FLAIR MR image.
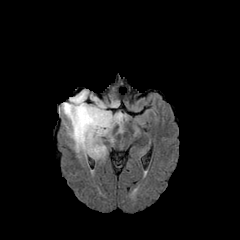
T1-weighted MRI.
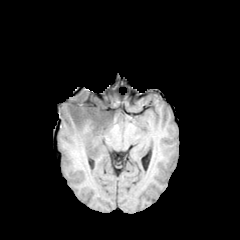
Post-contrast T1-weighted MR.
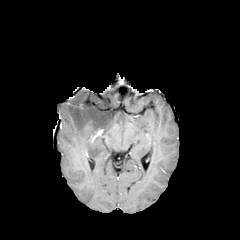
T2-weighted magnetic resonance.
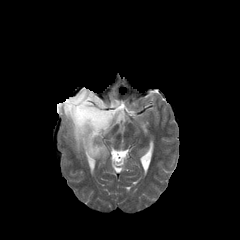
2 edema regions are bounded by bbox(59, 102, 126, 159); bbox(74, 89, 119, 111). The non-enhancing tumor core is at bbox(65, 96, 113, 145).